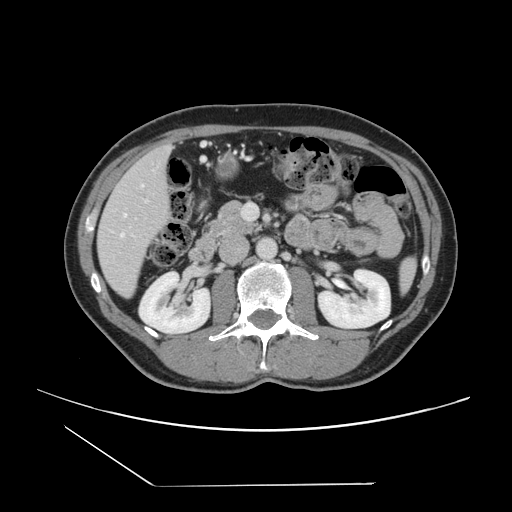 Liver, CT, 512x512

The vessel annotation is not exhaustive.
hepatic_vessel:
  - 153, 169, 154, 171